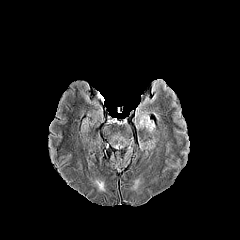
FLAIR magnetic resonance.
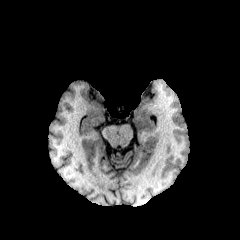
T1-weighted MRI.
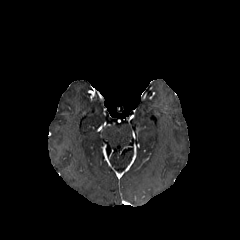
Post-contrast T1-weighted magnetic resonance.
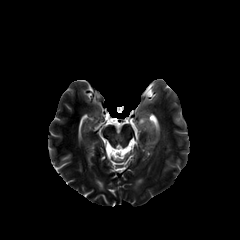
T2-weighted MR image.
Head
Edema: 140, 116, 155, 132.